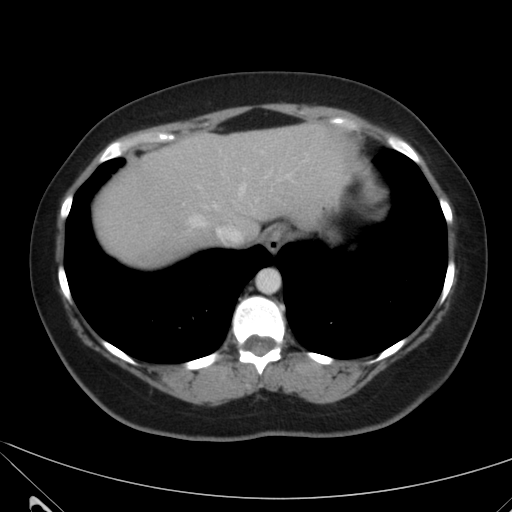 CT scan slice

• liver: [x1=96, y1=122, x2=350, y2=264]